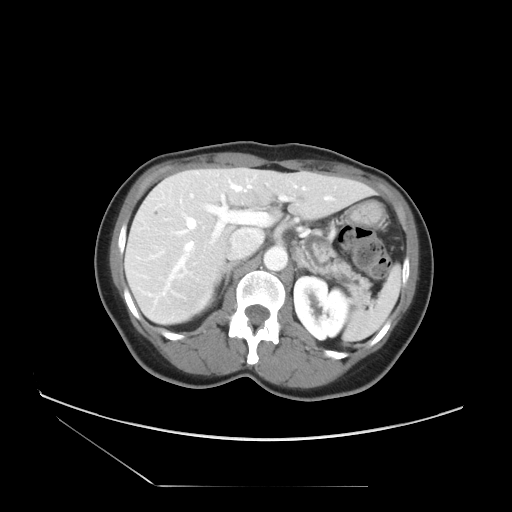

512x512 px | CT
Segmented structures:
- pancreas: box(295, 234, 369, 305)